Computed tomography | Slice 26 of 74 | Abdomen

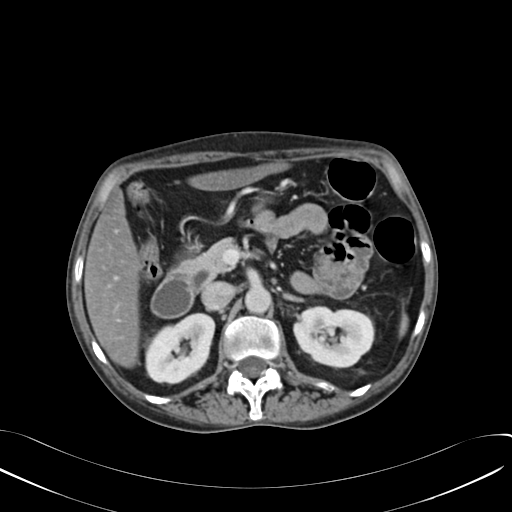
kidney: box=[294, 308, 372, 366]; box=[147, 314, 213, 382] | liver: box=[85, 187, 140, 365]; box=[191, 163, 287, 190]